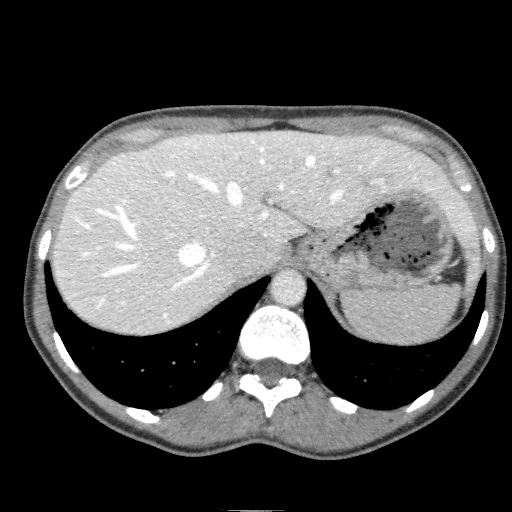 CT

liver:
  - (53,130,480,334)